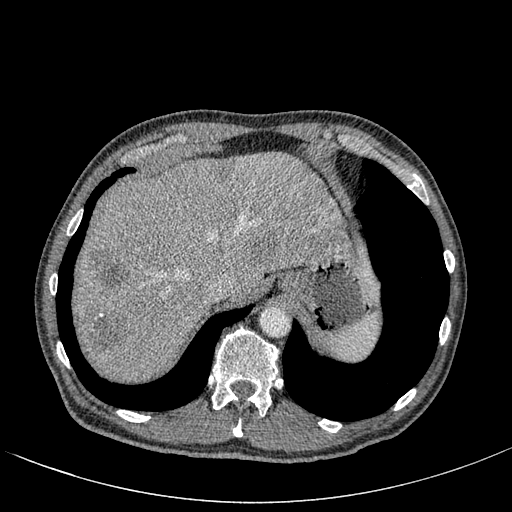 Abdomen; 512x512 px; CT
The liver is at {"x1": 75, "y1": 150, "x2": 353, "y2": 381}. 5 hepatic lesion regions are located at {"x1": 213, "y1": 160, "x2": 231, "y2": 181}, {"x1": 251, "y1": 228, "x2": 281, "y2": 263}, {"x1": 81, "y1": 306, "x2": 126, "y2": 350}, {"x1": 286, "y1": 201, "x2": 306, "y2": 222}, {"x1": 90, "y1": 250, "x2": 129, "y2": 292}.